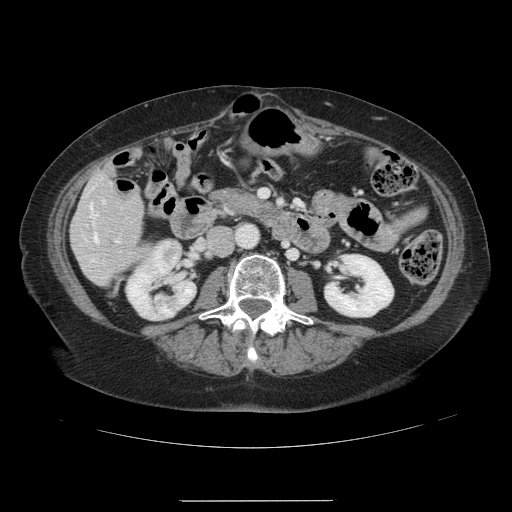

CT image.
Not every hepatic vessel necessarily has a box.
{"hepatic_vessel": ["(left=93, top=233, right=97, bottom=241)", "(left=90, top=204, right=97, bottom=216)", "(left=102, top=199, right=103, bottom=201)", "(left=115, top=240, right=118, bottom=241)", "(left=109, top=182, right=112, bottom=184)"]}